FLAIR MR.
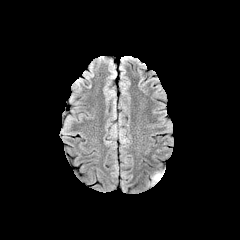
T1-weighted magnetic resonance.
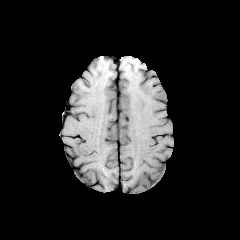
Post-contrast T1-weighted magnetic resonance.
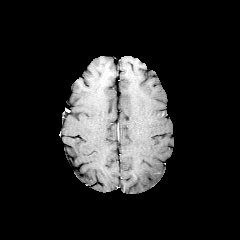
T2-weighted magnetic resonance.
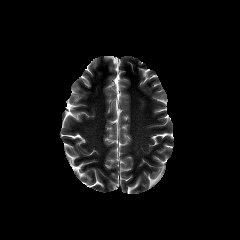
The edema lies within bbox(148, 168, 165, 185).